Image size 512x512; CT scan slice; Image width 462 mm
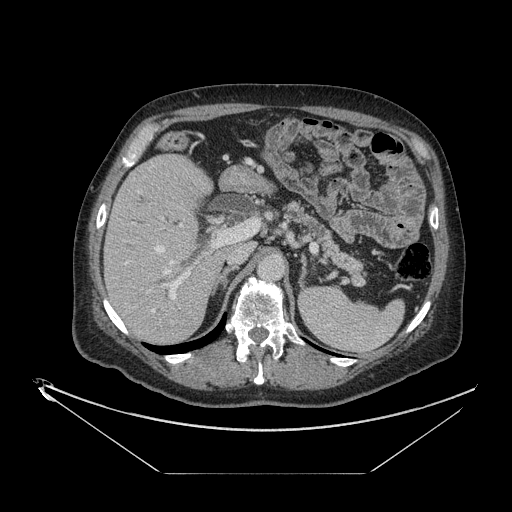 <segmentation>
  <pancreas>[282,202,367,287]</pancreas>
</segmentation>